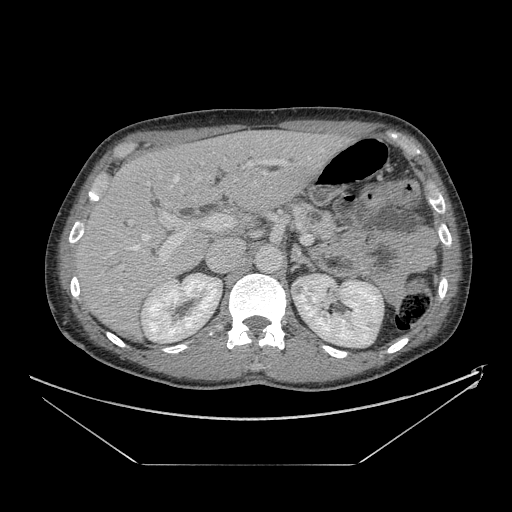 CT. pancreas:
  - box(295, 200, 338, 243)